Field of view 240x240 mm; Slice index 65
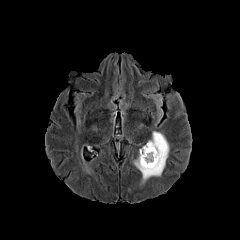
FLAIR MR.
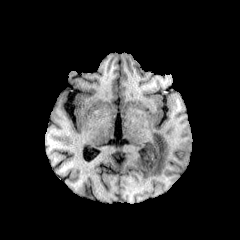
Same slice, T1-weighted MRI.
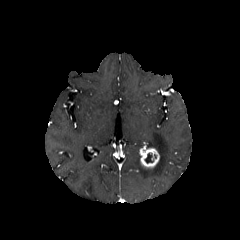
Same slice, post-contrast T1-weighted MR image.
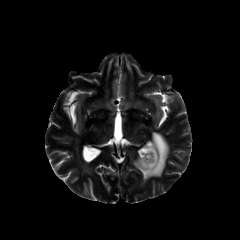
T2-weighted magnetic resonance.
The non-enhancing tumor core lies within 144, 152, 157, 164. The edema lies within 134, 132, 169, 181. The enhancing tumor lies within 140, 148, 159, 167.